FLAIR MRI.
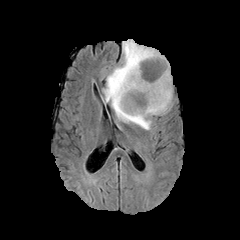
T1-weighted magnetic resonance.
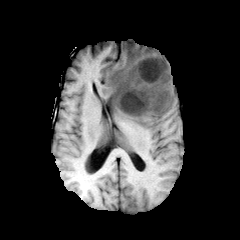
Post-contrast T1-weighted MR image.
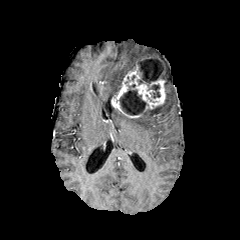
T2-weighted MR image.
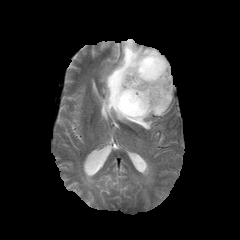
Image size 240x240.
The enhancing tumor is located at [111, 56, 166, 118]. 3 non-enhancing tumor core regions are bounded by [139, 59, 163, 84], [119, 90, 146, 114], [149, 85, 159, 98]. The edema appears at [102, 39, 173, 130].